Field of view 240 mm wide, 1.00 mm slice spacing | 240x240 px | Slice index 126
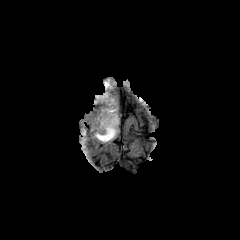
FLAIR magnetic resonance.
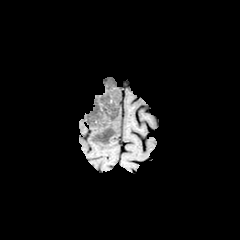
T1-weighted MR.
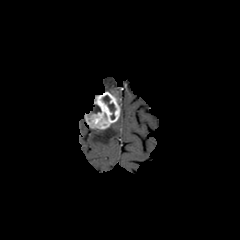
Post-contrast T1-weighted MR.
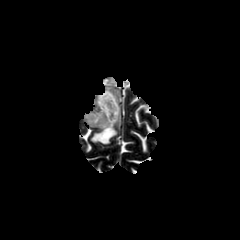
T2-weighted MR image of the same slice.
The non-enhancing tumor core is bounded by 91,105,100,112. The enhancing tumor appears at 84,92,119,129. The edema is bounded by 92,125,117,143.